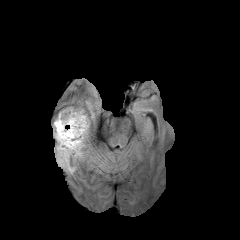
FLAIR magnetic resonance.
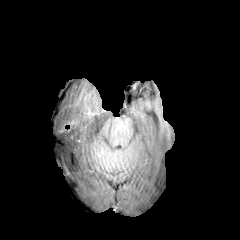
T1-weighted magnetic resonance.
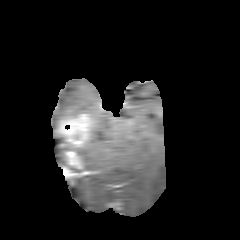
Same slice, post-contrast T1-weighted MRI.
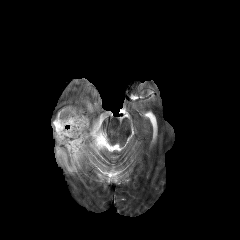
T2-weighted MR.
* enhancing tumor: [56,114,91,166]
* edema: [77,143,87,161], [53,106,84,174]
* non-enhancing tumor core: [58,148,67,158]